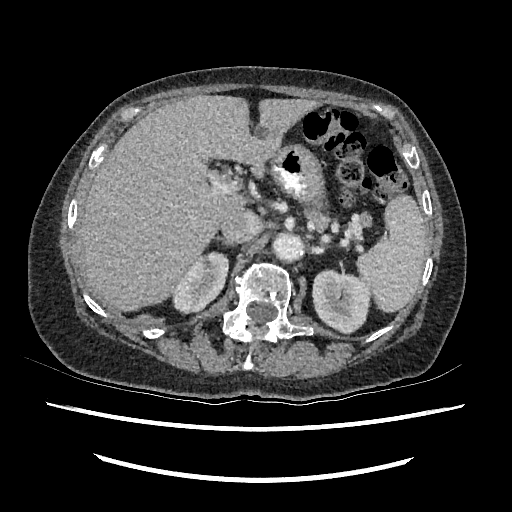

CT slice. 512x512 px.

Liver: bounding box 83:95:320:311.
Kidney: bounding box 173:253:228:312, 313:271:369:332.
Liver lesion: bounding box 255:125:268:138.